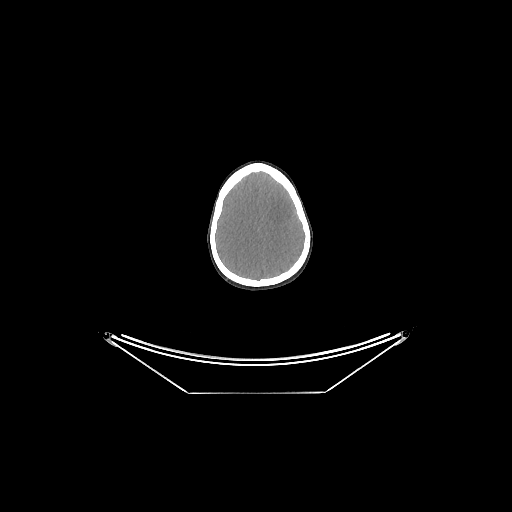

CT image

Segmented structures:
• brain: <box>215,171,305,280</box>